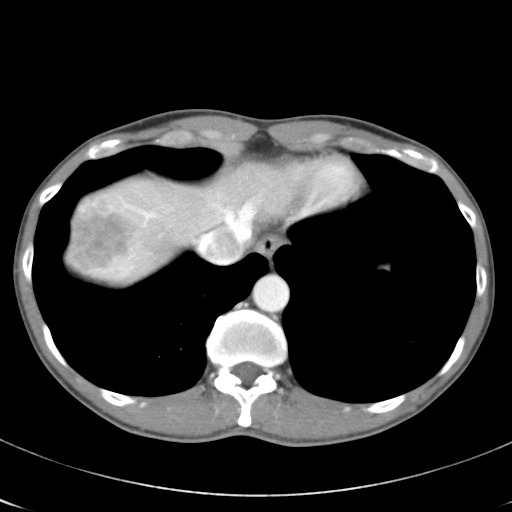 Abdomen. Computed tomography.
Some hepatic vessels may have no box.
3 hepatic vessel regions are located at <box>200,233,212,251</box>, <box>226,206,253,240</box>, <box>138,211,153,221</box>. The liver tumor is located at <box>67,195,138,278</box>.